Abdomen | Slice 388/547 | Field of view 385x385 mm | CT

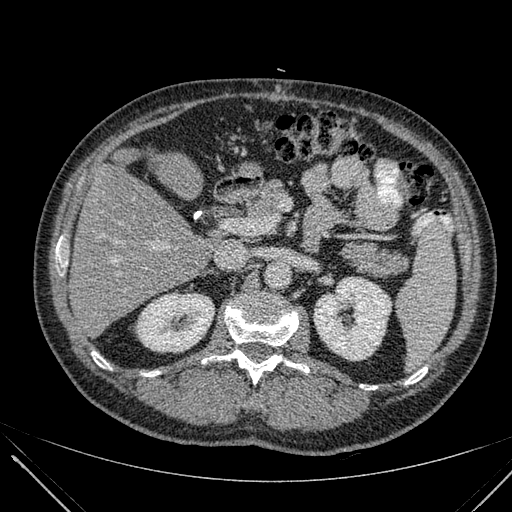
The liver appears at <bbox>70, 149, 222, 330</bbox>. 2 kidney regions appear at <bbox>314, 277, 391, 359</bbox>, <bbox>137, 294, 213, 351</bbox>.